CT image, Slice 36 of 95

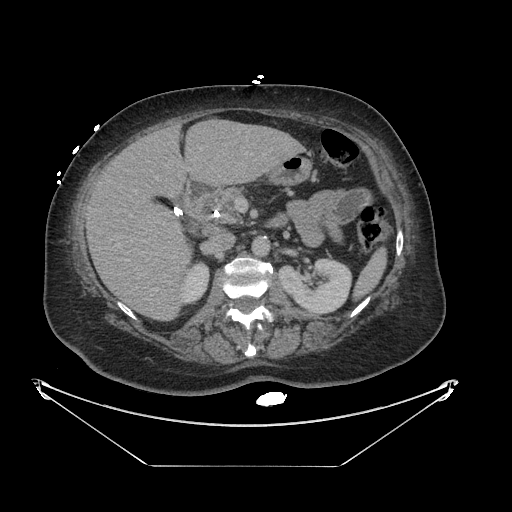 The pancreas is at l=213, t=188, r=243, b=224.